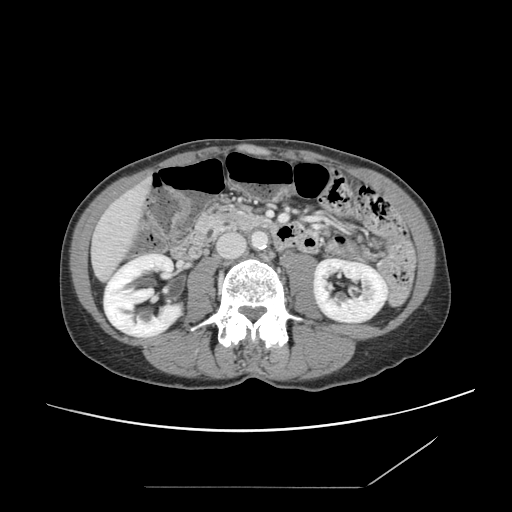 CT slice.

Pancreas: bbox=[195, 205, 267, 242].